Abdomen; CT slice; Slice index 27
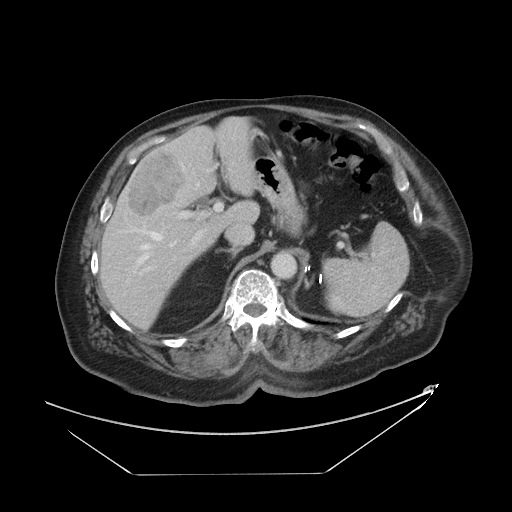 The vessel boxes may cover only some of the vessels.
liver tumor: [129, 150, 186, 218] | hepatic vessel: [191, 230, 204, 244]